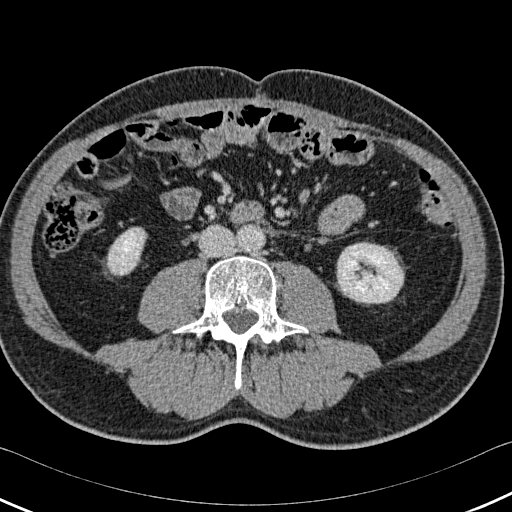
Abdomen; CT slice
The bone is bounded by (173, 256, 307, 389). 2 kidney regions appear at (108, 228, 145, 274), (337, 243, 403, 302).